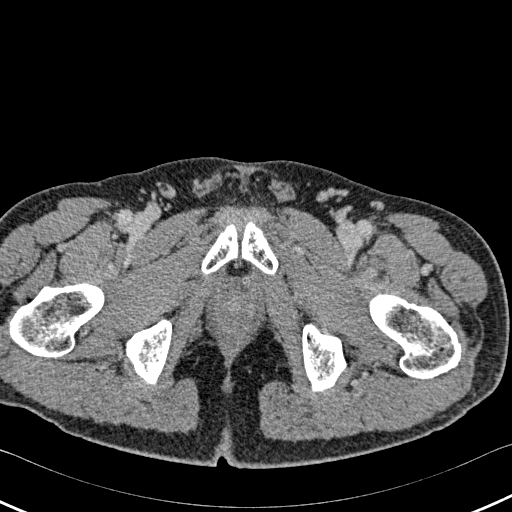

CT image
Bone: bounding box x1=201, y1=222, x2=278, y2=275; x1=302, y1=325, x2=345, y2=390; x1=127, y1=320, x2=171, y2=383; x1=370, y1=295, x2=460, y2=378; x1=0, y1=283, x2=103, y2=356.